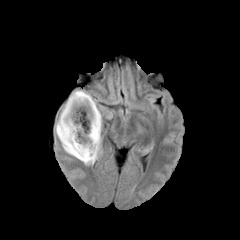
FLAIR MR image.
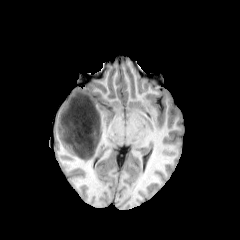
Same slice, T1-weighted magnetic resonance.
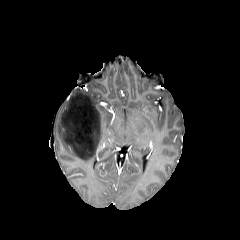
Same slice, post-contrast T1-weighted MR image.
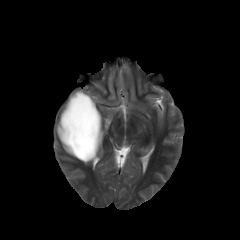
Same slice, T2-weighted MR.
240x240 px
{
  "edema": [
    "(left=56, top=98, right=76, bottom=157)",
    "(left=70, top=90, right=103, bottom=139)",
    "(left=80, top=157, right=97, bottom=164)"
  ],
  "non-enhancing_tumor_core": [
    "(left=62, top=94, right=101, bottom=159)"
  ]
}